CT slice | Image width 442 mm | Slice index 33
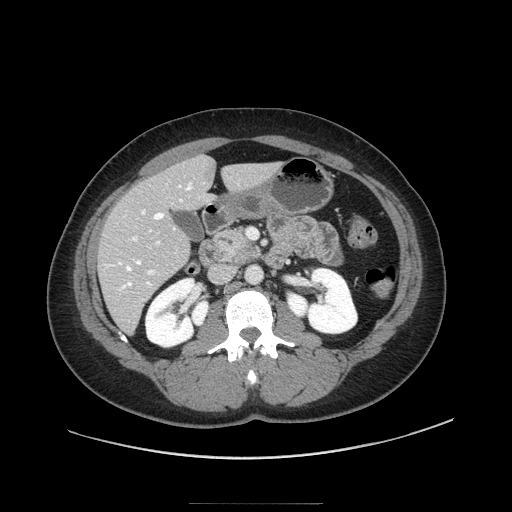

Pancreas: x1=214, y1=226, x2=262, y2=266.
Pancreatic tumor: x1=226, y1=238, x2=257, y2=263.